Field of view 440 mm wide, 1.50 mm slice spacing | CT scan slice | Liver

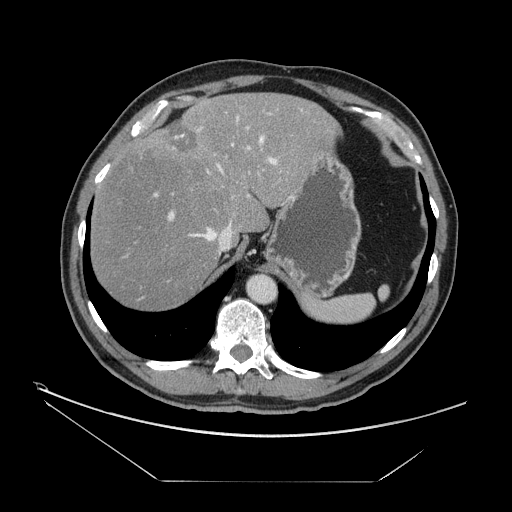 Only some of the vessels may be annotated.
<segmentation>
  <liver_tumor>box=[166, 120, 196, 153]</liver_tumor>
  <hepatic_vessel>box=[190, 230, 215, 239]; box=[248, 147, 249, 148]; box=[218, 166, 221, 170]; box=[169, 213, 173, 219]; box=[260, 136, 263, 143]; box=[269, 158, 276, 163]</hepatic_vessel>
</segmentation>